CT image. 512x512. Slice 63/106. 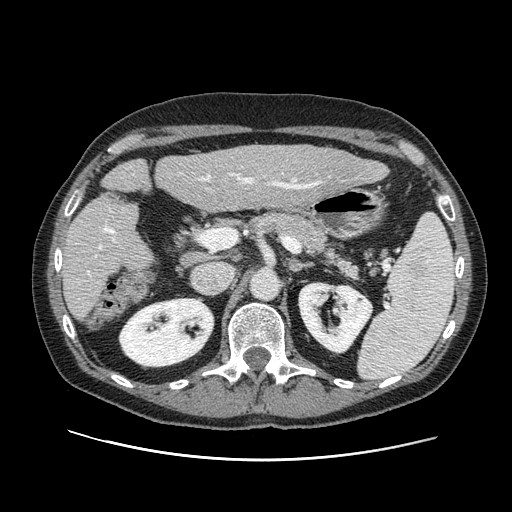

2 pancreas regions appear at [327, 251, 358, 278], [253, 212, 326, 252].